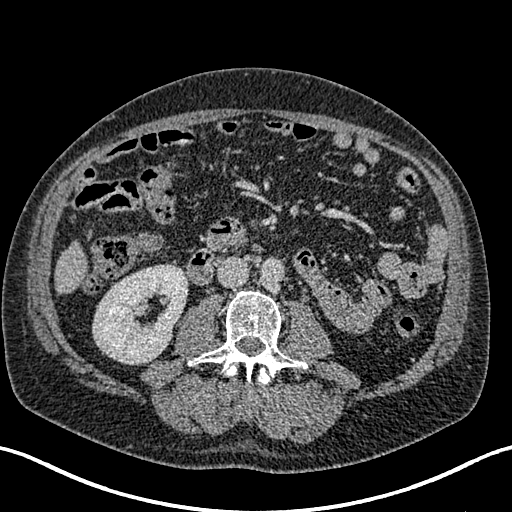
512x512; CT slice
- kidney: box=[93, 265, 187, 363]
- liver: box=[55, 242, 85, 293]